CT 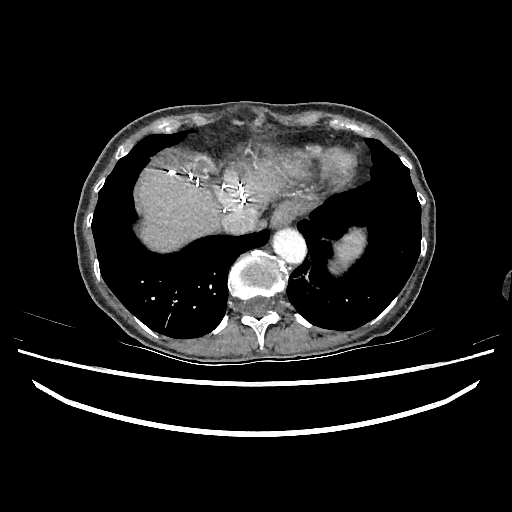
Liver = <bbox>138, 170, 221, 249</bbox>, <bbox>246, 165, 285, 203</bbox>.